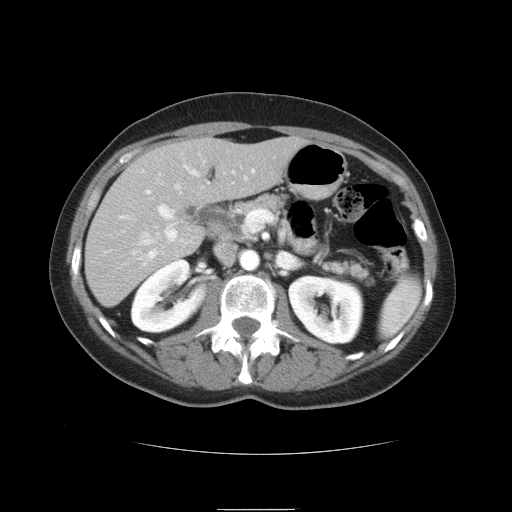

Image size 512x512 | CT slice
Spleen: box=[380, 276, 420, 337].